MRI, Slice index 17, Image size 35x55
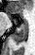
The posterior hippocampus is located at bbox(13, 23, 27, 44). 2 anterior hippocampus regions are bounded by bbox(25, 20, 27, 22); bbox(23, 16, 24, 19).